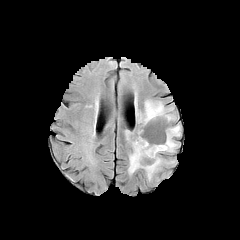
FLAIR MR image.
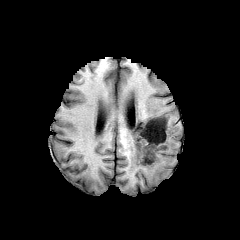
T1-weighted MR image of the same slice.
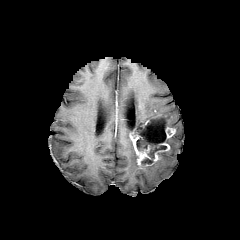
Post-contrast T1-weighted MR.
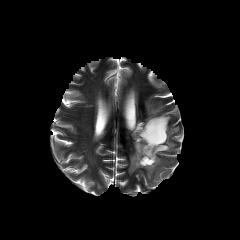
T2-weighted MR image.
240x240 px. Head.
Enhancing tumor: (left=132, top=134, right=149, bottom=164), (left=166, top=128, right=175, bottom=137).
Non-enhancing tumor core: (left=136, top=120, right=170, bottom=165).
Edema: (left=136, top=101, right=173, bottom=128), (left=171, top=126, right=180, bottom=137), (left=128, top=138, right=177, bottom=179).